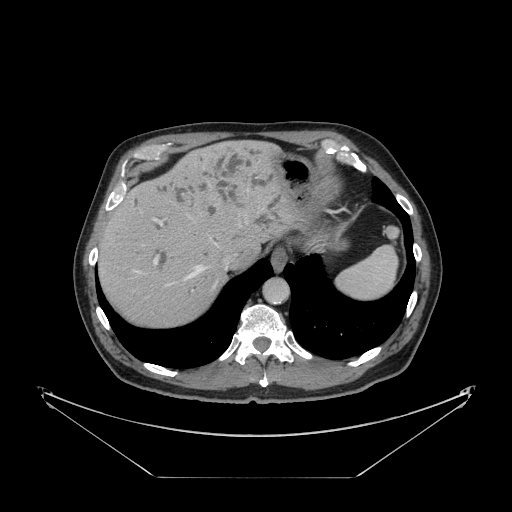
512x512 | CT

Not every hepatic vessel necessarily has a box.
9 hepatic vessel regions are located at bbox(246, 218, 246, 221); bbox(135, 271, 139, 272); bbox(182, 266, 203, 281); bbox(153, 218, 156, 220); bbox(166, 284, 169, 285); bbox(225, 267, 226, 268); bbox(154, 258, 156, 263); bbox(213, 243, 216, 245); bbox(158, 221, 161, 224).